FLAIR magnetic resonance.
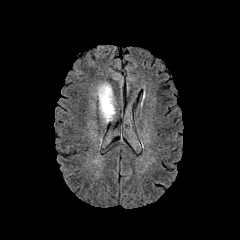
T1-weighted MRI.
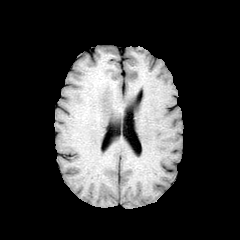
Post-contrast T1-weighted MR image.
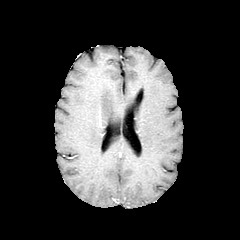
T2-weighted magnetic resonance.
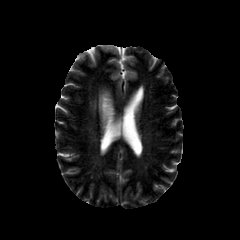
Brain
Edema: {"x1": 91, "y1": 84, "x2": 115, "y2": 122}.